FLAIR magnetic resonance.
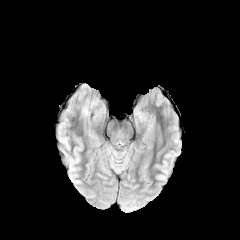
T1-weighted MR image.
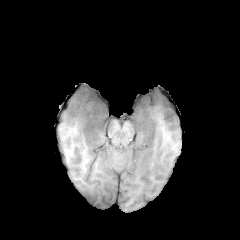
Post-contrast T1-weighted magnetic resonance.
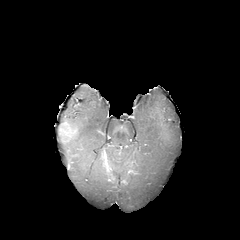
T2-weighted MR.
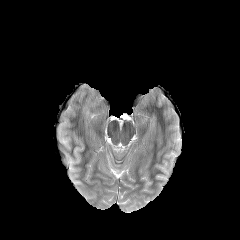
{"edema": ["rect(82, 99, 96, 116)"]}